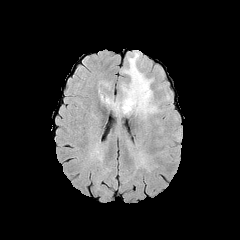
FLAIR magnetic resonance.
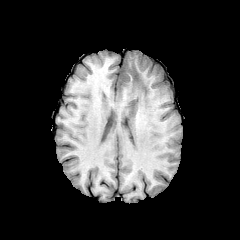
T1-weighted MR.
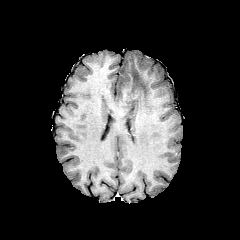
Post-contrast T1-weighted magnetic resonance of the same slice.
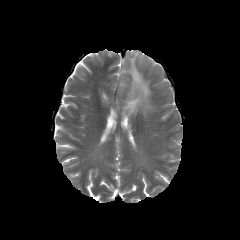
T2-weighted MR.
The edema appears at <bbox>111, 51, 155, 117</bbox>.